Field of view 240 mm wide, 1.00 mm slice spacing. Head.
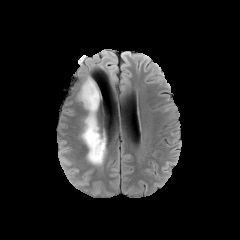
FLAIR MR.
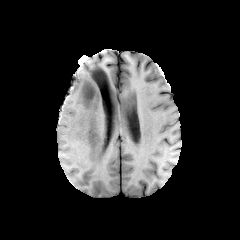
T1-weighted magnetic resonance.
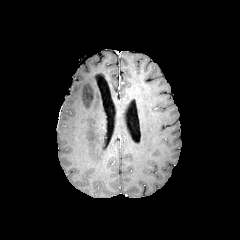
Post-contrast T1-weighted MRI.
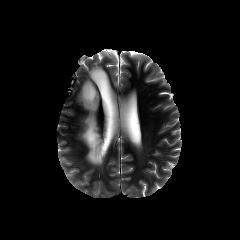
T2-weighted MRI of the same slice.
{"edema": ["box=[78, 77, 107, 164]"]}